Slice 362/751; CT; Image size 512x512; Liver

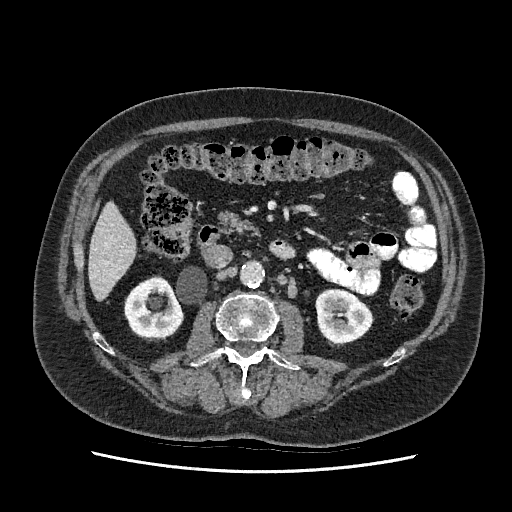
liver: <bbox>89, 203, 135, 298</bbox> | kidney: <bbox>125, 278, 182, 336</bbox>, <bbox>316, 290, 371, 342</bbox>